FLAIR magnetic resonance.
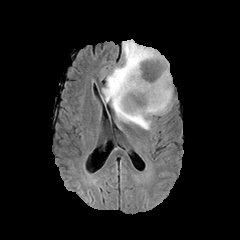
T1-weighted magnetic resonance.
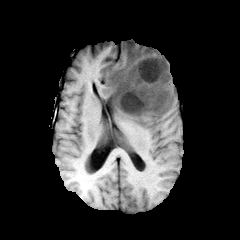
Post-contrast T1-weighted MR.
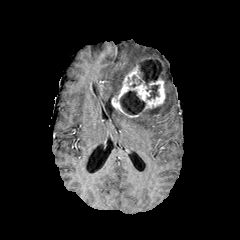
T2-weighted MR image.
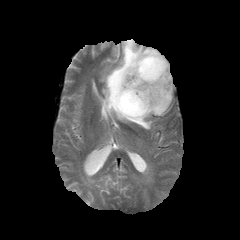
240x240; Head
<segmentation>
  <non-enhancing_tumor_core>(140,61,159,98), (119,90,145,114)</non-enhancing_tumor_core>
  <edema>(102,39,173,129)</edema>
  <enhancing_tumor>(111,57,165,118)</enhancing_tumor>
</segmentation>